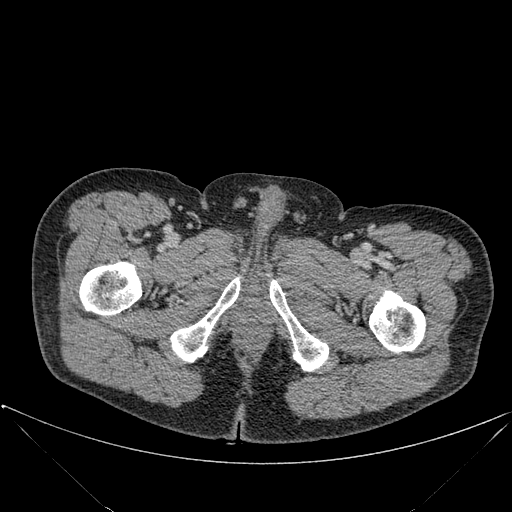
CT

Bone: bounding box bbox=[170, 277, 239, 362]; bbox=[369, 291, 425, 352]; bbox=[270, 280, 328, 371]; bbox=[79, 262, 141, 315].